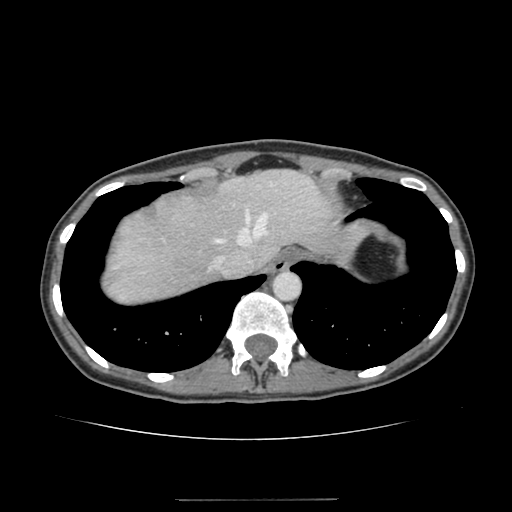

CT.

The liver appears at region(106, 169, 338, 305).